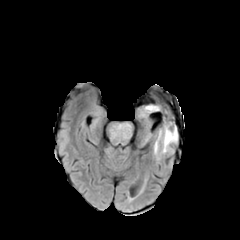
FLAIR MR.
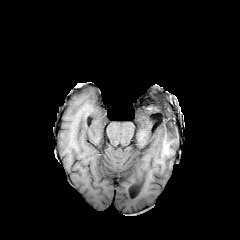
Same slice, T1-weighted MR.
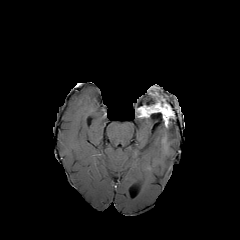
Same slice, post-contrast T1-weighted magnetic resonance.
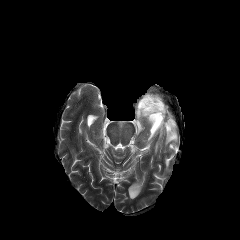
Same slice, T2-weighted MR.
Head
non-enhancing_tumor_core:
  - [160, 119, 173, 137]
edema:
  - [144, 121, 177, 160]
enhancing_tumor:
  - [137, 100, 173, 128]